Brain. Image width 240 mm.
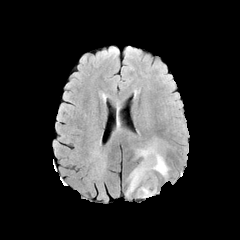
FLAIR MR image.
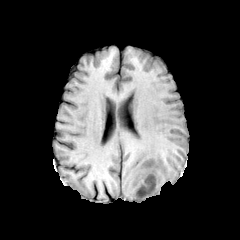
T1-weighted MR image of the same slice.
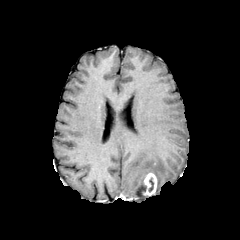
Post-contrast T1-weighted magnetic resonance.
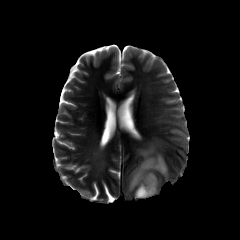
T2-weighted MR.
The edema lies within bbox(126, 146, 168, 195). The enhancing tumor lies within bbox(142, 173, 157, 196).